FLAIR MR.
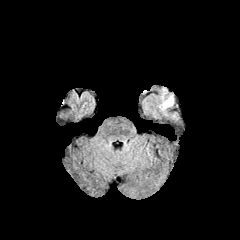
T1-weighted magnetic resonance.
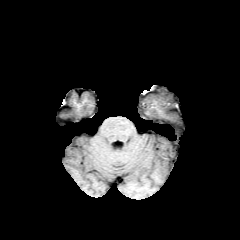
Post-contrast T1-weighted MR.
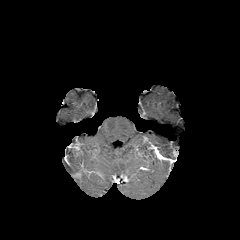
T2-weighted MR.
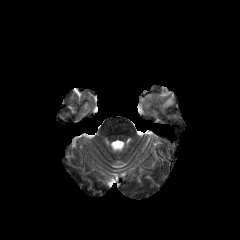
Head
Findings:
- edema: 154:88:174:115, 143:100:152:111